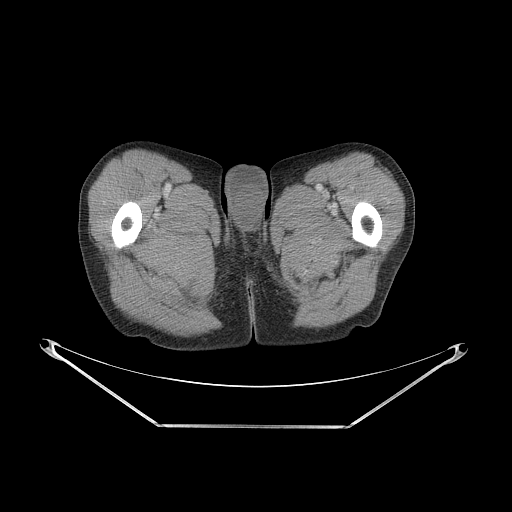
CT image

bone: x1=352 y1=201 x2=382 y2=246, x1=111 y1=202 x2=141 y2=248